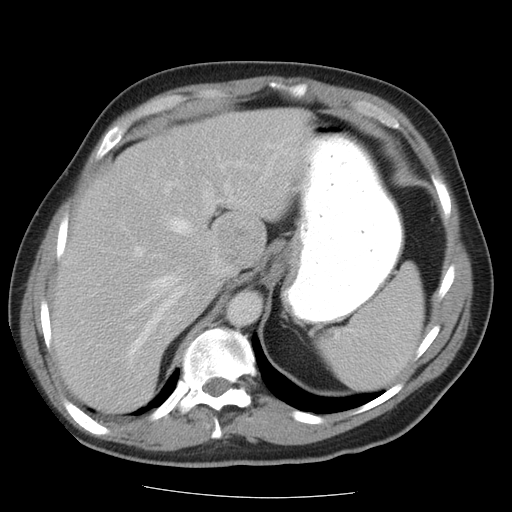 CT image

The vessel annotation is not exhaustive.
The top 15 hepatic vessel regions (of 17) are located at {"x1": 270, "y1": 172, "x2": 271, "y2": 174}, {"x1": 229, "y1": 196, "x2": 232, "y2": 201}, {"x1": 268, "y1": 165, "x2": 270, "y2": 170}, {"x1": 269, "y1": 146, "x2": 273, "y2": 147}, {"x1": 220, "y1": 165, "x2": 224, "y2": 168}, {"x1": 129, "y1": 287, "x2": 184, "y2": 358}, {"x1": 171, "y1": 218, "x2": 189, "y2": 233}, {"x1": 152, "y1": 276, "x2": 178, "y2": 287}, {"x1": 128, "y1": 326, "x2": 133, "y2": 329}, {"x1": 136, "y1": 290, "x2": 166, "y2": 310}, {"x1": 203, "y1": 193, "x2": 221, "y2": 204}, {"x1": 165, "y1": 189, "x2": 169, "y2": 192}, {"x1": 135, "y1": 247, "x2": 143, "y2": 255}, {"x1": 180, "y1": 269, "x2": 182, "y2": 270}, {"x1": 224, "y1": 183, "x2": 229, "y2": 192}. The liver tumor appears at {"x1": 215, "y1": 212, "x2": 266, "y2": 267}.